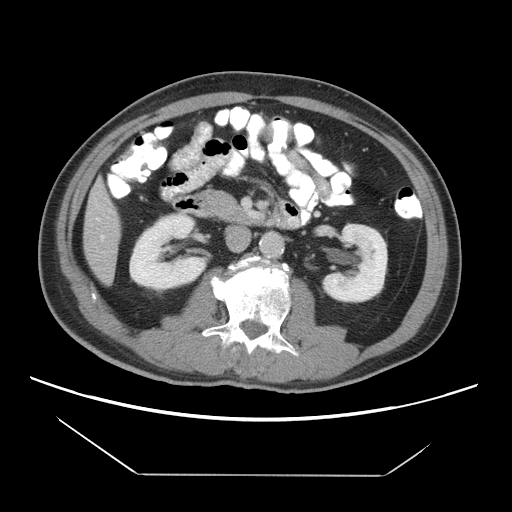
Abdomen. CT scan slice.

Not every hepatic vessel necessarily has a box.
hepatic_vessel:
  - x1=97, y1=218, x2=100, y2=220
  - x1=100, y1=235, x2=104, y2=239
  - x1=103, y1=252, x2=105, y2=253
  - x1=96, y1=203, x2=98, y2=207